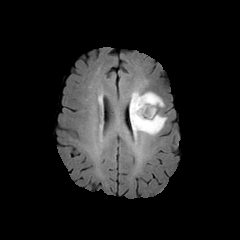
FLAIR MR image.
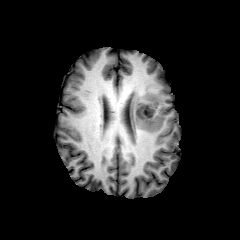
T1-weighted MR image.
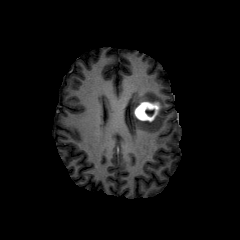
Post-contrast T1-weighted magnetic resonance.
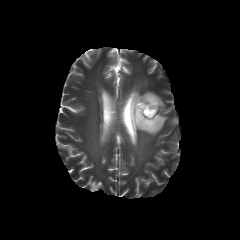
T2-weighted magnetic resonance.
240x240 px
{"edema": ["<box>130,89,166,139</box>"], "enhancing_tumor": ["<box>133,101,160,122</box>"]}